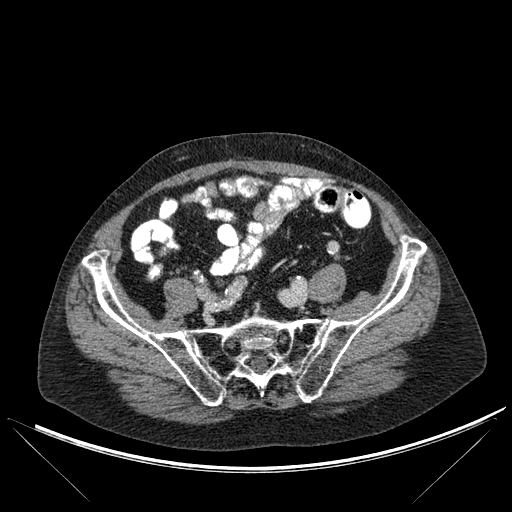
CT image
bone: box=[82, 235, 426, 405]